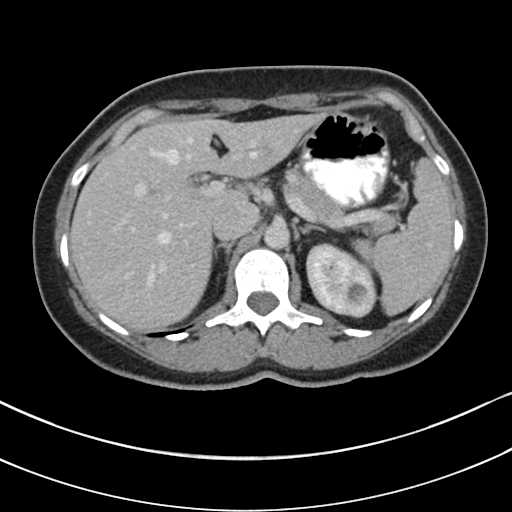 512x512 px. CT slice.
{"pancreas": ["(283, 166, 394, 236)"]}